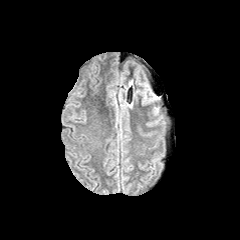
FLAIR MR image.
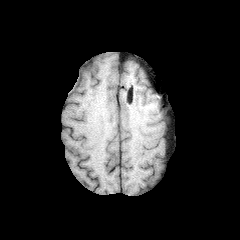
T1-weighted MR.
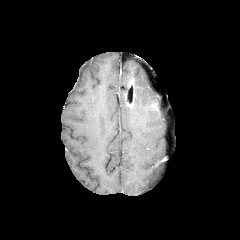
Same slice, post-contrast T1-weighted MR.
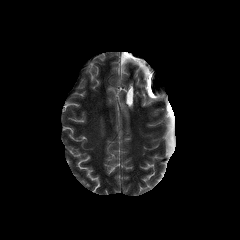
T2-weighted magnetic resonance.
Image size 240x240.
Edema: rect(132, 83, 154, 104).